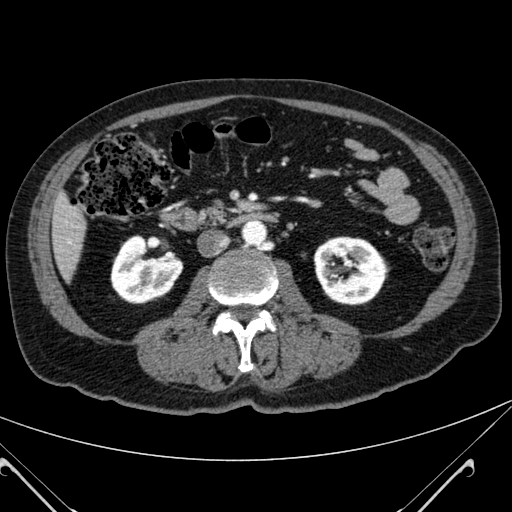

CT image

The liver is bounded by x1=52 y1=200 x2=84 y2=279. 2 kidney regions are bounded by x1=315 y1=238 x2=385 y2=303, x1=112 y1=237 x2=181 y2=302.